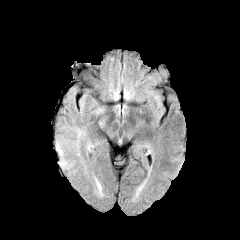
FLAIR MR image.
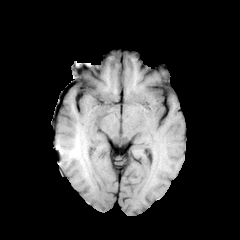
Same slice, T1-weighted MRI.
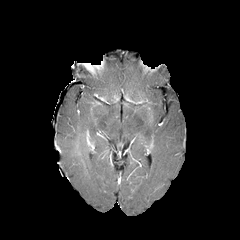
Post-contrast T1-weighted MR image of the same slice.
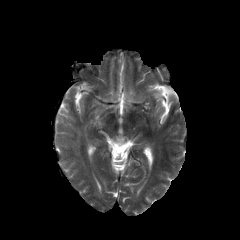
Same slice, T2-weighted MR image.
240x240. Head.
edema: (left=74, top=130, right=82, bottom=145)